Slice 122 of 144, Image size 512x512, CT, Liver
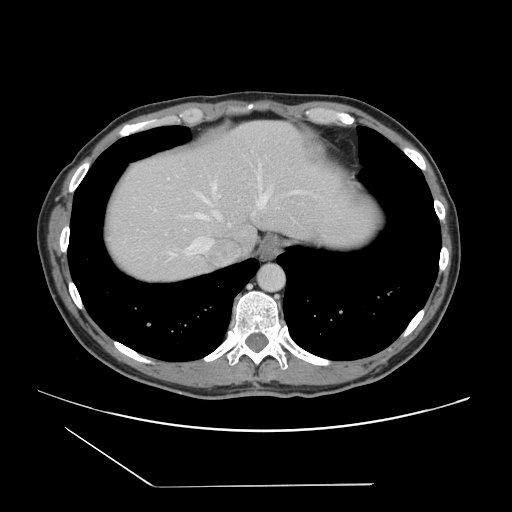

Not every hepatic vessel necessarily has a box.
12 hepatic vessel regions are bounded by {"x1": 213, "y1": 211, "x2": 220, "y2": 219}, {"x1": 228, "y1": 223, "x2": 230, "y2": 225}, {"x1": 290, "y1": 190, "x2": 301, "y2": 193}, {"x1": 190, "y1": 213, "x2": 205, "y2": 218}, {"x1": 256, "y1": 169, "x2": 269, "y2": 206}, {"x1": 210, "y1": 204, "x2": 212, "y2": 207}, {"x1": 193, "y1": 237, "x2": 208, "y2": 248}, {"x1": 211, "y1": 182, "x2": 215, "y2": 189}, {"x1": 215, "y1": 193, "x2": 219, "y2": 196}, {"x1": 193, "y1": 190, "x2": 207, "y2": 202}, {"x1": 172, "y1": 254, "x2": 175, "y2": 256}, {"x1": 253, "y1": 212, "x2": 254, "y2": 214}.